Brain, Slice 48/155
FLAIR MR image.
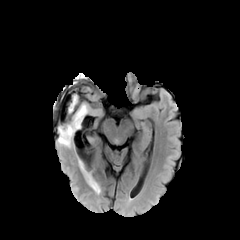
T1-weighted MR image.
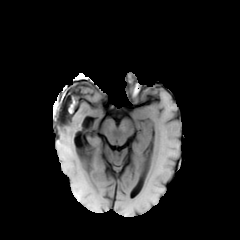
Post-contrast T1-weighted MRI.
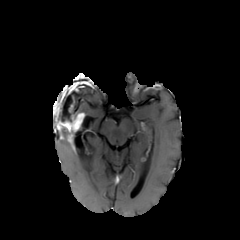
T2-weighted MR.
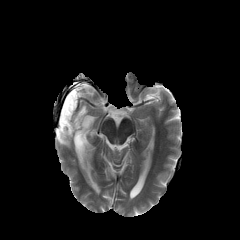
{"enhancing_tumor": ["box(57, 113, 84, 141)"], "non-enhancing_tumor_core": ["box(54, 121, 69, 139)", "box(61, 90, 83, 122)"], "edema": ["box(78, 160, 100, 193)", "box(57, 136, 72, 148)", "box(70, 95, 89, 115)"]}